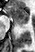
Hippocampus. MRI.
Segmented structures:
• posterior hippocampus: (18,24,22,28)
• anterior hippocampus: (8,6,29,23)